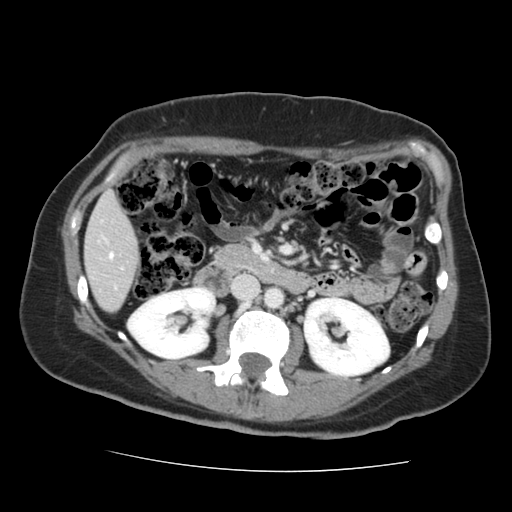
Computed tomography
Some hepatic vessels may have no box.
hepatic_vessel:
  - {"x1": 109, "y1": 253, "x2": 112, "y2": 258}